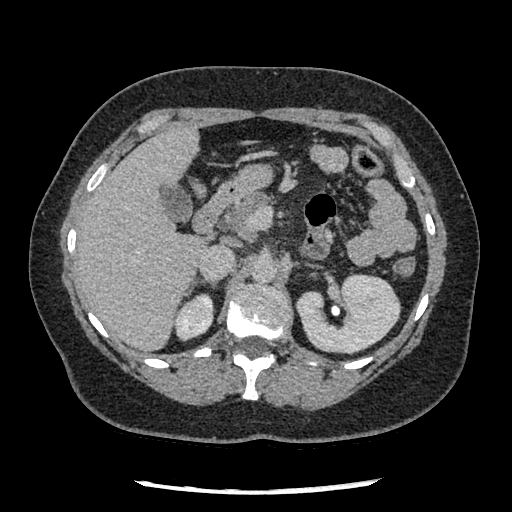 Image size 512x512; Computed tomography
The pancreas lies within [x1=225, y1=194, x2=268, y2=236].